FLAIR magnetic resonance.
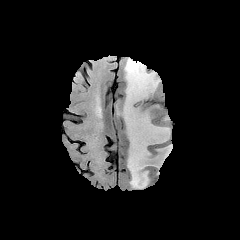
T1-weighted MRI.
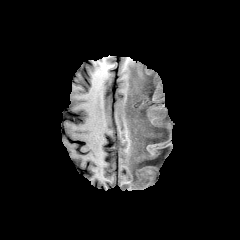
Post-contrast T1-weighted MR image.
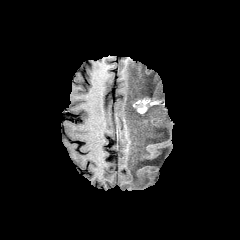
T2-weighted magnetic resonance.
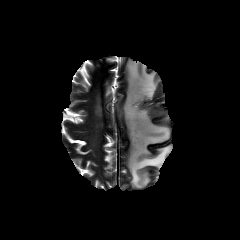
Head.
Segmented structures:
• edema: region(122, 59, 171, 188)
• enhancing tumor: region(136, 106, 145, 113)
• non-enhancing tumor core: region(131, 96, 155, 132)